Slice index 58. 240x240 px.
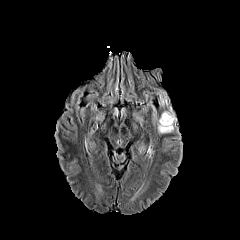
FLAIR MR.
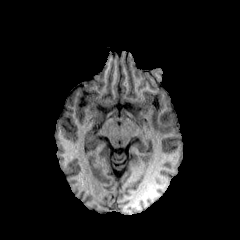
T1-weighted MR image of the same slice.
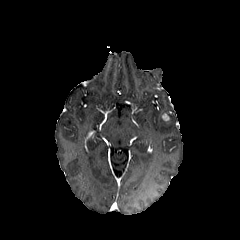
Post-contrast T1-weighted MRI.
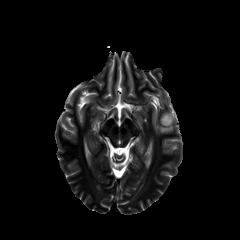
Same slice, T2-weighted magnetic resonance.
Edema — x1=156 y1=89 x2=172 y2=114, x1=137 y1=116 x2=143 y2=128, x1=147 y1=97 x2=176 y2=135.
Enhancing tumor — x1=161 y1=111 x2=172 y2=121.